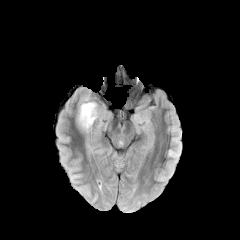
FLAIR MR.
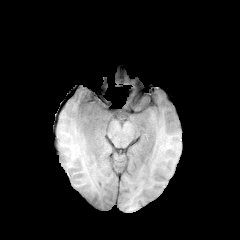
T1-weighted MRI of the same slice.
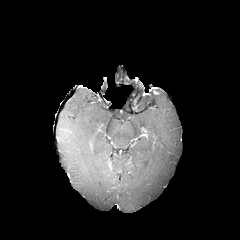
Post-contrast T1-weighted magnetic resonance of the same slice.
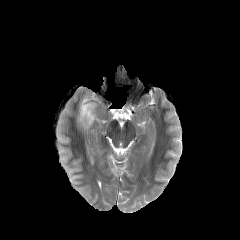
T2-weighted MRI of the same slice.
Edema: (x1=77, y1=93, x2=99, y2=133).